FLAIR MR image.
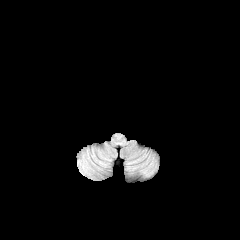
T1-weighted MRI.
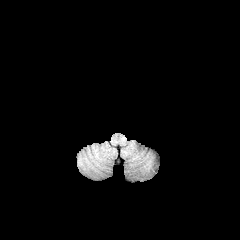
Post-contrast T1-weighted MR.
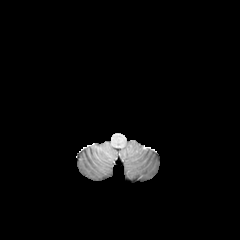
T2-weighted MRI.
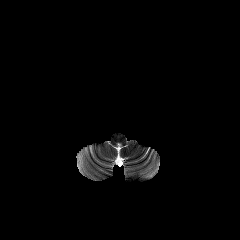
240x240 px
Segmented structures:
- edema: (82,162,91,171)